CT; Slice index 45

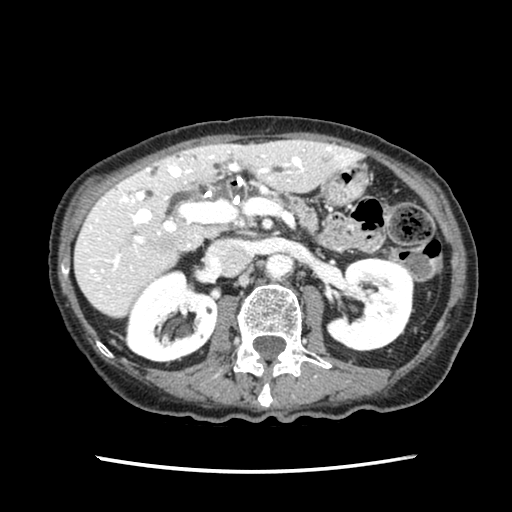 Pancreas: rect(276, 194, 318, 235).